Medial temporal lobe | Magnetic resonance | Slice 32 of 38 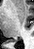

Posterior hippocampus — bbox(8, 39, 16, 41).